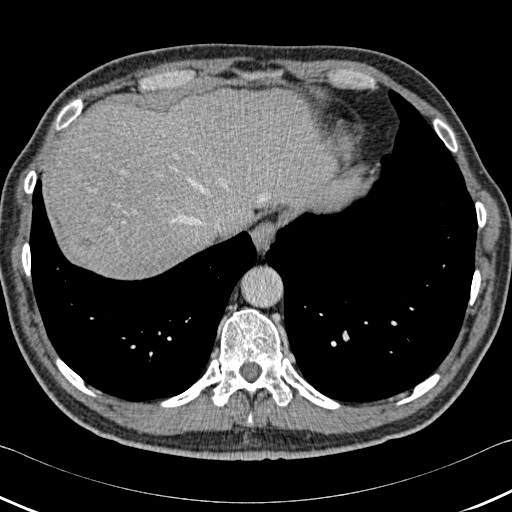 Abdomen. CT scan slice. The liver lies within {"x1": 42, "y1": 88, "x2": 360, "y2": 278}. The focal liver lesion appears at {"x1": 79, "y1": 238, "x2": 95, "y2": 248}. 2 lung regions appear at {"x1": 264, "y1": 89, "x2": 477, "y2": 404}, {"x1": 29, "y1": 179, "x2": 260, "y2": 402}. 9 bone regions are located at {"x1": 56, "y1": 359, "x2": 95, "y2": 396}, {"x1": 397, "y1": 374, "x2": 439, "y2": 404}, {"x1": 161, "y1": 309, "x2": 339, "y2": 409}, {"x1": 434, "y1": 119, "x2": 457, "y2": 151}, {"x1": 56, "y1": 99, "x2": 82, "y2": 129}, {"x1": 475, "y1": 202, "x2": 486, "y2": 227}, {"x1": 22, "y1": 243, "x2": 30, "y2": 275}, {"x1": 470, "y1": 270, "x2": 480, "y2": 304}, {"x1": 24, "y1": 171, "x2": 35, "y2": 193}.